FLAIR MRI.
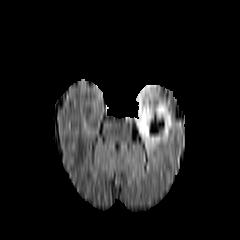
T1-weighted MRI.
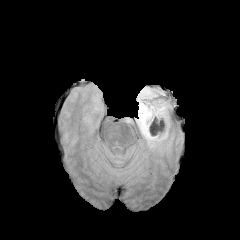
Post-contrast T1-weighted MRI.
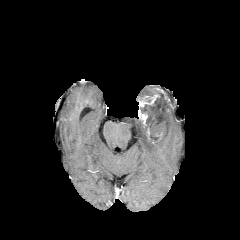
T2-weighted magnetic resonance.
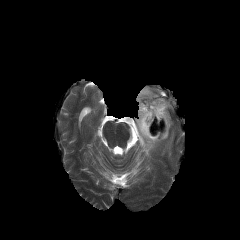
The edema is bounded by bbox=[135, 86, 172, 153]. The enhancing tumor lies within bbox=[138, 95, 157, 124].